Slice 25 of 39; Computed tomography
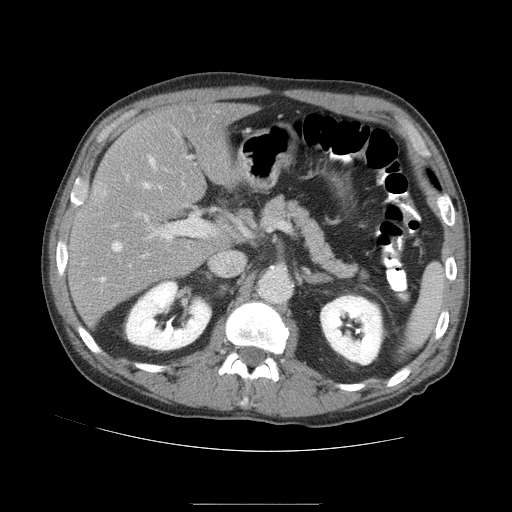 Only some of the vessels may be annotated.
Hepatic vessel = left=112, top=242, right=121, bottom=250; left=148, top=156, right=156, bottom=168; left=186, top=156, right=191, bottom=158; left=100, top=277, right=104, bottom=281; left=142, top=254, right=148, bottom=257; left=159, top=185, right=161, bottom=187; left=135, top=213, right=139, bottom=214; left=126, top=175, right=127, bottom=179; left=175, top=131, right=176, bottom=133; left=147, top=211, right=210, bottom=241; left=143, top=182, right=150, bottom=188; left=142, top=213, right=148, bottom=222.
Liver tumor = left=90, top=180, right=110, bottom=206.